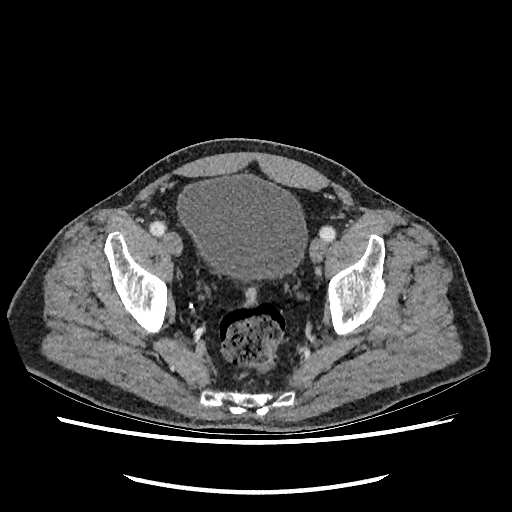

Lower abdomen | CT slice | Image size 512x512
{"urinary_bladder": ["[x1=178, y1=174, x2=307, y2=281]"]}